FLAIR MRI.
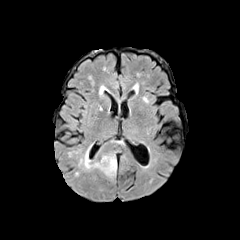
T1-weighted magnetic resonance.
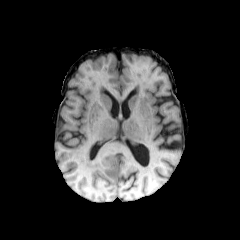
Post-contrast T1-weighted MR image.
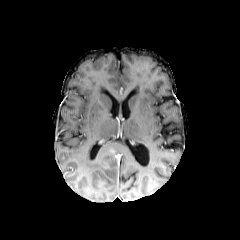
T2-weighted MRI.
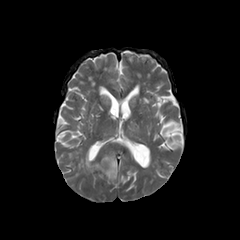
Image size 240x240
non-enhancing_tumor_core:
  - 101:148:117:170
enhancing_tumor:
  - 109:148:119:164
edema:
  - 78:144:116:178
  - 106:139:124:145